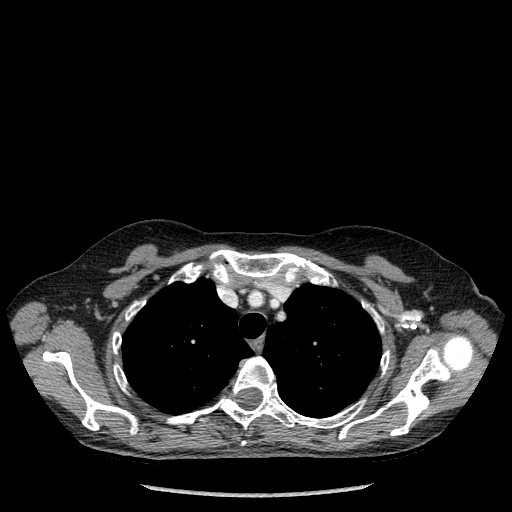 CT image
- bone: box=[169, 263, 202, 283]; box=[167, 335, 474, 439]; box=[112, 331, 121, 354]; box=[113, 364, 127, 392]; box=[42, 350, 137, 434]; box=[125, 300, 145, 320]; box=[362, 302, 384, 332]; box=[380, 350, 389, 375]; box=[210, 249, 330, 289]
- lung: box=[263, 284, 381, 417]; box=[122, 278, 265, 413]